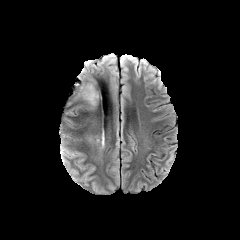
FLAIR MR image.
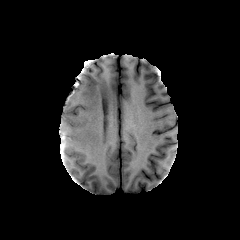
Same slice, T1-weighted MR image.
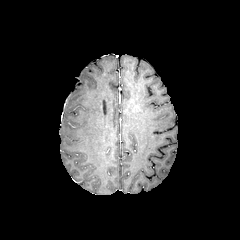
Post-contrast T1-weighted MR image of the same slice.
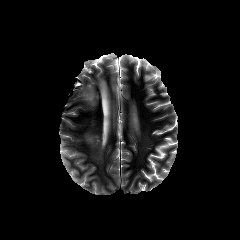
T2-weighted MRI.
240x240, Brain
The edema is bounded by (84,85,97,105).